Abdomen | CT scan slice | Slice 74 of 131 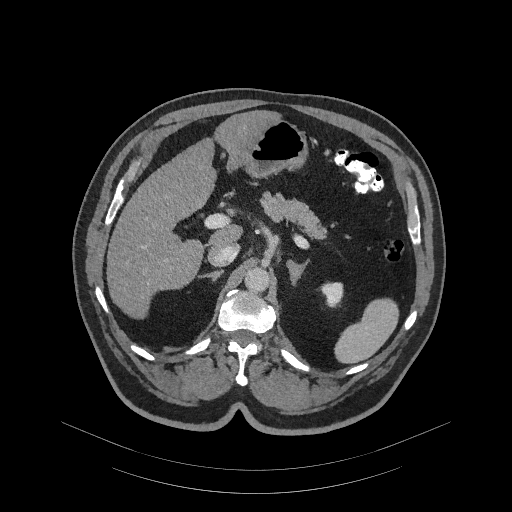 pancreas:
  - 260, 192, 327, 240